33x52 px. Hippocampus. MR image. Field of view 33 mm wide, 1.00 mm slice spacing. Slice 17 of 27.
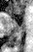
<segmentation>
  <posterior_hippocampus>region(13, 35, 21, 45)</posterior_hippocampus>
</segmentation>